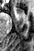

MRI

Anterior hippocampus: <bbox>16, 8, 22, 14</bbox>.